FLAIR MR image.
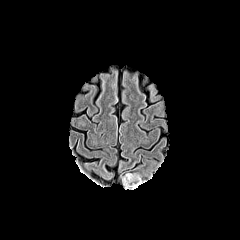
T1-weighted magnetic resonance.
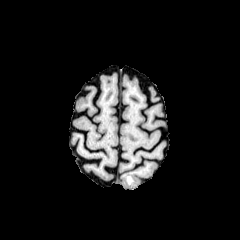
Post-contrast T1-weighted MR image.
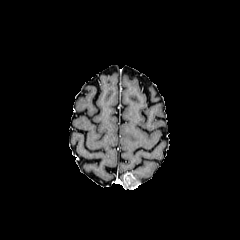
T2-weighted MR.
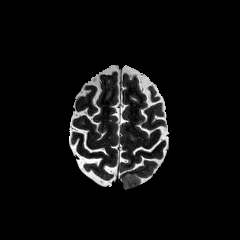
Edema at (x1=133, y1=172, x2=144, y2=184).
Enhancing tumor at (x1=123, y1=173, x2=136, y2=187).